FLAIR magnetic resonance.
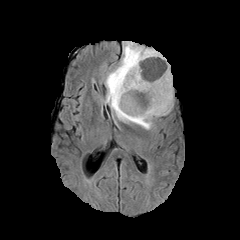
T1-weighted MRI.
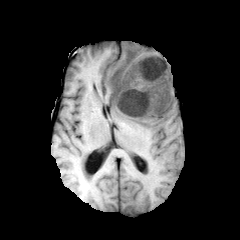
Post-contrast T1-weighted MRI.
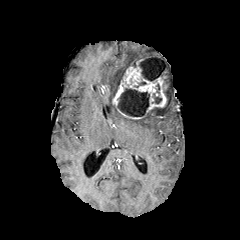
T2-weighted MR image.
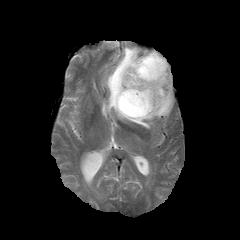
Head.
Non-enhancing tumor core = 118:88:149:116, 139:56:166:81, 152:94:161:103.
Enhancing tumor = 112:58:167:119.
Edema = 104:41:173:129.